Slice 48 of 537, CT, Field of view 496 mm wide, 0.80 mm slice spacing
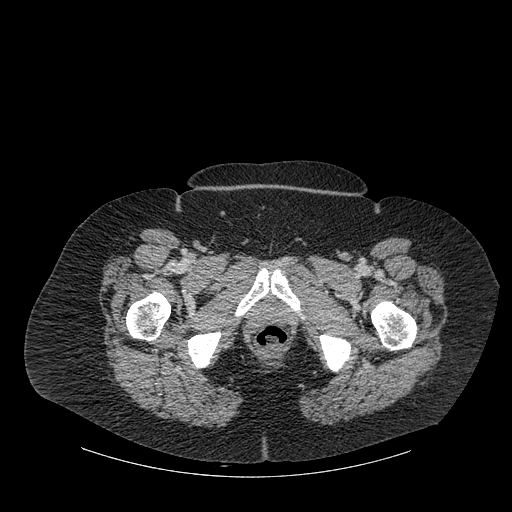

bone: (319,334,350,371), (371,301,416,349), (126,292,170,340), (188,332,220,367), (235,268,300,316)